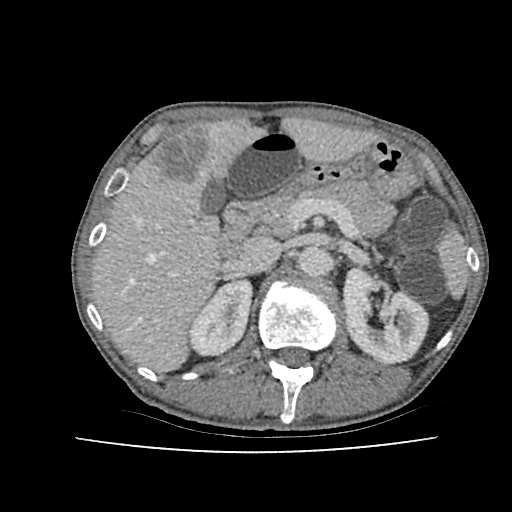 CT slice
Liver = x1=94 y1=121 x2=259 y2=368, x1=285 y1=119 x2=369 y2=160.
Kidney = x1=190 y1=281 x2=251 y2=354, x1=344 y1=269 x2=427 y2=362.
Hepatic lesion = x1=154 y1=129 x2=212 y2=185.